FLAIR MRI.
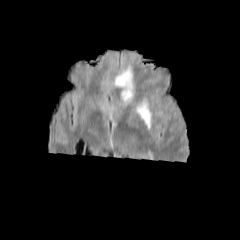
T1-weighted MR.
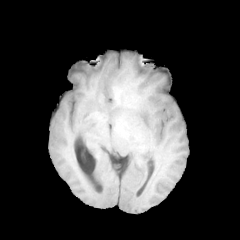
Post-contrast T1-weighted MR image.
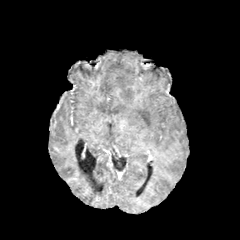
T2-weighted magnetic resonance.
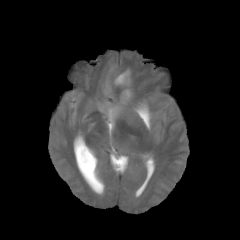
edema:
  - 134 100 149 126
  - 114 70 131 86